Computed tomography | 512x512
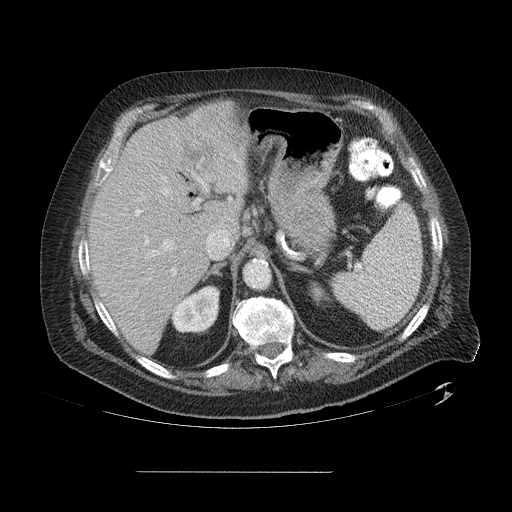
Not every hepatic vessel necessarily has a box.
Hepatic vessel — (x1=172, y1=267, x2=176, y2=275), (x1=194, y1=174, x2=206, y2=188), (x1=228, y1=197, x2=231, y2=200), (x1=198, y1=165, x2=199, y2=167), (x1=144, y1=236, x2=148, y2=244), (x1=206, y1=176, x2=209, y2=178), (x1=194, y1=198, x2=200, y2=209), (x1=181, y1=245, x2=182, y2=246), (x1=162, y1=188, x2=170, y2=194), (x1=135, y1=209, x2=140, y2=215), (x1=146, y1=250, x2=157, y2=256), (x1=161, y1=241, x2=175, y2=250).
Liver tumor — (x1=182, y1=138, x2=212, y2=159).